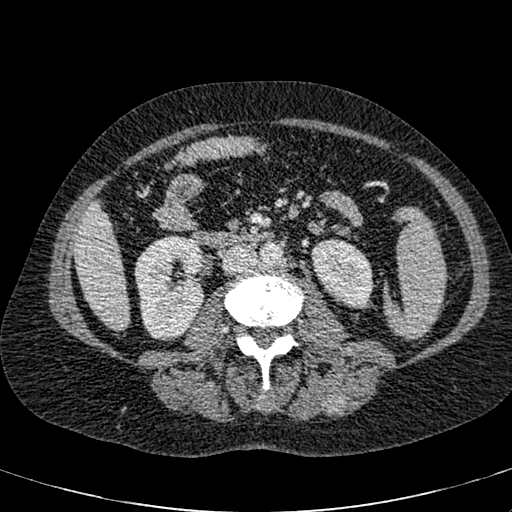
CT scan slice. 512x512 px.

kidney: [x1=135, y1=236, x2=203, y2=338], [x1=312, y1=240, x2=372, y2=307] | liver: [x1=75, y1=205, x2=128, y2=328]